Head. Field of view 240 mm wide, 1.00 mm slice spacing.
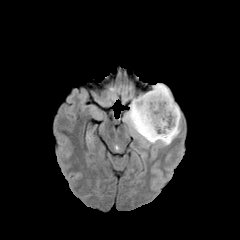
FLAIR MR image.
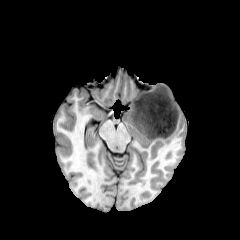
T1-weighted magnetic resonance.
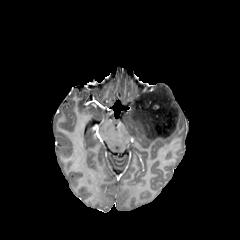
Post-contrast T1-weighted MRI.
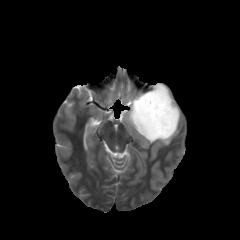
T2-weighted MR.
Non-enhancing tumor core = 131 84 178 139.
Edema = 122 83 181 151.